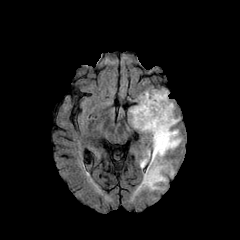
FLAIR MRI.
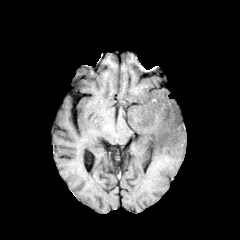
Same slice, T1-weighted MR.
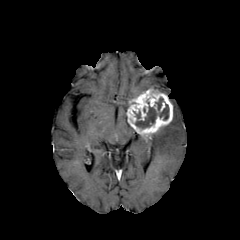
Post-contrast T1-weighted MRI.
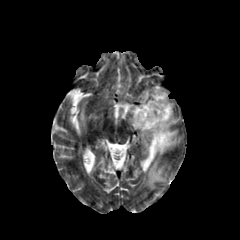
T2-weighted MRI.
Segmented structures:
- enhancing tumor: region(127, 88, 173, 139)
- edema: region(140, 116, 181, 188)
- non-enhancing tumor core: region(156, 98, 162, 110); region(159, 104, 168, 119); region(135, 107, 156, 128)